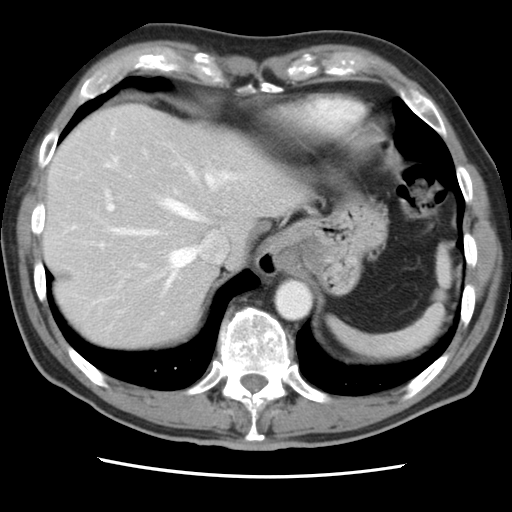 CT image | Liver
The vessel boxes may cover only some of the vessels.
<segmentation partial="true">
  <hepatic_vessel shown="15" total="16">[138, 263, 143, 266], [100, 243, 103, 246], [112, 131, 114, 136], [187, 167, 194, 176], [107, 157, 117, 167], [206, 172, 234, 186], [167, 272, 175, 286], [171, 264, 176, 270], [175, 190, 177, 192], [106, 191, 113, 210], [160, 199, 199, 219], [170, 247, 199, 265], [114, 229, 156, 234], [118, 311, 120, 312], [68, 225, 76, 229]</hepatic_vessel>
</segmentation>